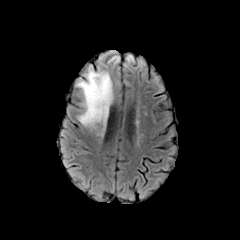
FLAIR magnetic resonance.
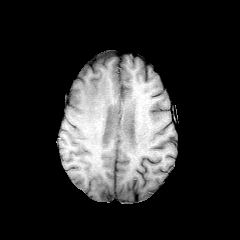
T1-weighted magnetic resonance of the same slice.
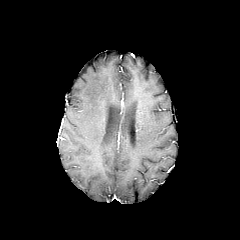
Post-contrast T1-weighted MRI.
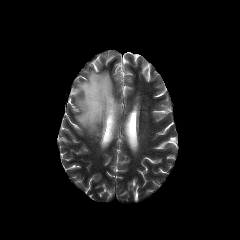
T2-weighted magnetic resonance of the same slice.
Head
<segmentation>
  <edema>{"x1": 76, "y1": 66, "x2": 113, "y2": 130}</edema>
</segmentation>